FLAIR MRI.
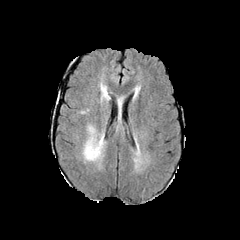
T1-weighted MRI.
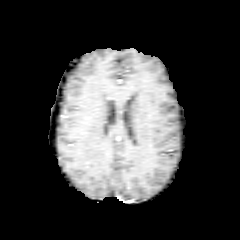
Post-contrast T1-weighted MRI.
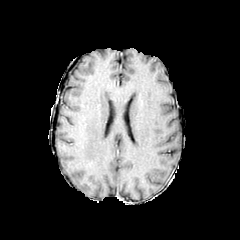
T2-weighted MRI.
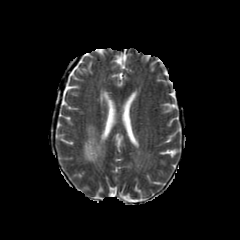
240x240 | Head
edema: 83,133,104,160